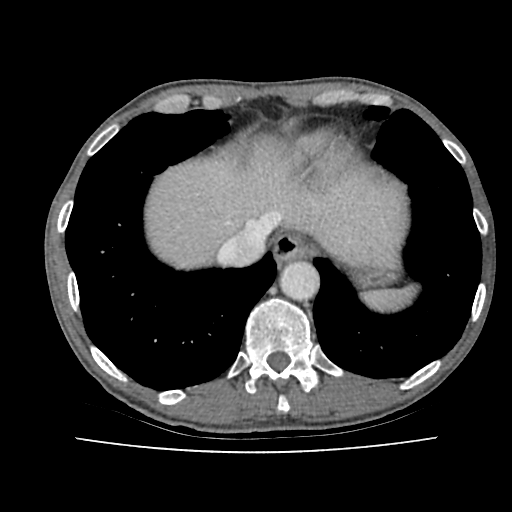 Computed tomography
Segmented structures:
• liver: x1=145 y1=135 x2=407 y2=268